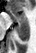 MRI; Hippocampus
Posterior hippocampus — rect(16, 24, 29, 41).
Anterior hippocampus — rect(8, 9, 28, 23).